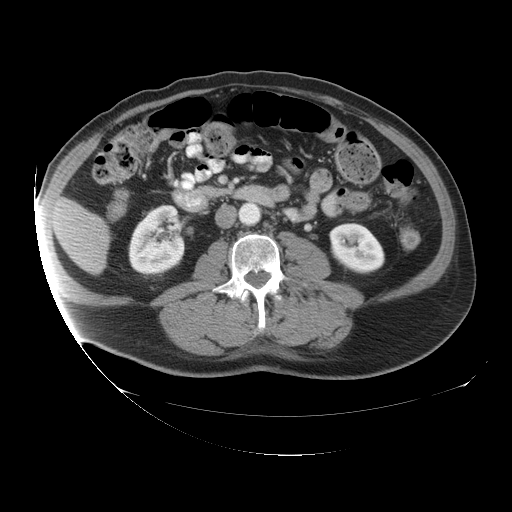

Image size 512x512. CT image.
<segmentation>
  <colon_tumor>(x1=150, y1=128, x2=172, y2=152)</colon_tumor>
</segmentation>